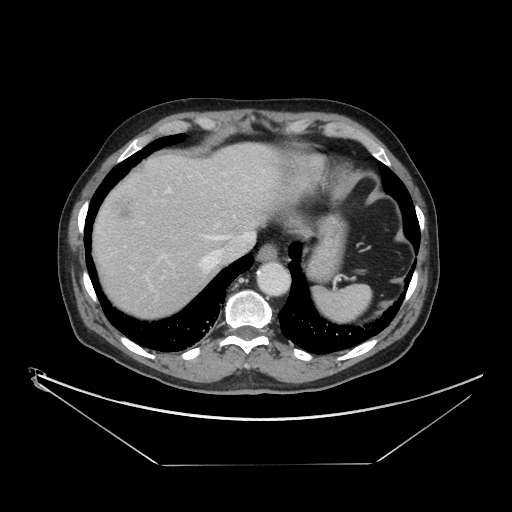 Liver | CT image | 512x512 px

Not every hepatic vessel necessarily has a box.
hepatic_vessel:
  - [x1=165, y1=187, x2=169, y2=192]
  - [x1=201, y1=250, x2=220, y2=271]
  - [x1=216, y1=223, x2=219, y2=225]
  - [x1=159, y1=255, x2=166, y2=260]
  - [x1=146, y1=277, x2=147, y2=279]
  - [x1=141, y1=222, x2=143, y2=223]
  - [x1=205, y1=235, x2=227, y2=239]
  - [x1=242, y1=233, x2=254, y2=239]
liver_tumor:
  - [x1=115, y1=200, x2=136, y2=220]